Field of view 240 mm wide, 1.00 mm slice spacing
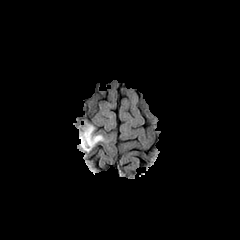
FLAIR MR image.
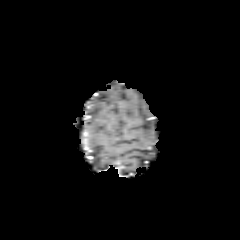
Same slice, T1-weighted MRI.
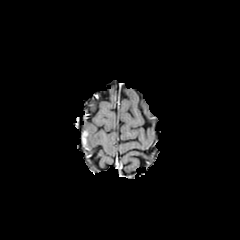
Post-contrast T1-weighted MR of the same slice.
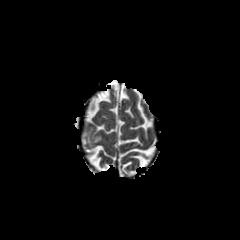
T2-weighted MR image of the same slice.
Enhancing tumor: (82, 132, 87, 144).
Edema: (79, 126, 103, 151).